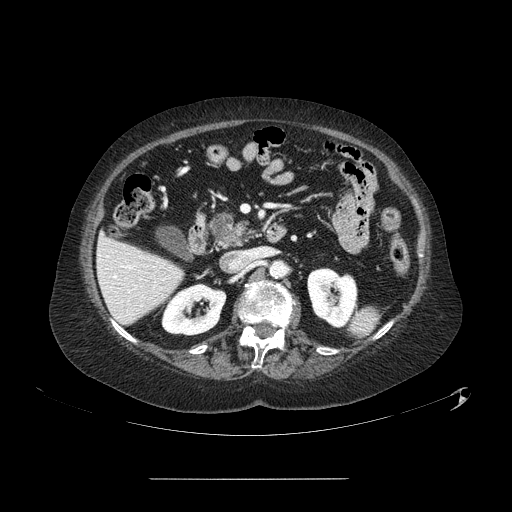

Abdomen. CT slice. {"pancreas": ["<bbox>212, 210, 246, 245</bbox>"], "pancreatic_tumor": ["<bbox>211, 211, 234, 243</bbox>"]}